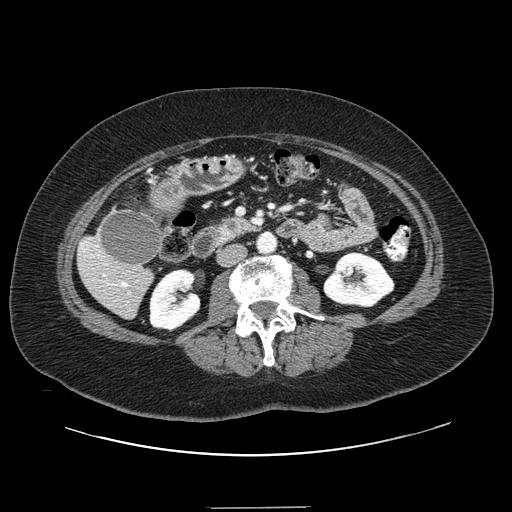
512x512 px; Computed tomography

pancreas:
  - 211 216 254 242
pancreatic_tumor:
  - 226 220 238 234